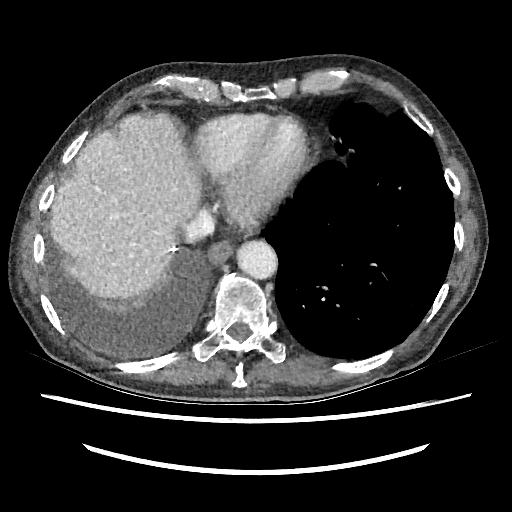
CT slice.

liver: (left=51, top=115, right=199, bottom=296)